CT scan slice | Abdomen | Field of view 371x371 mm
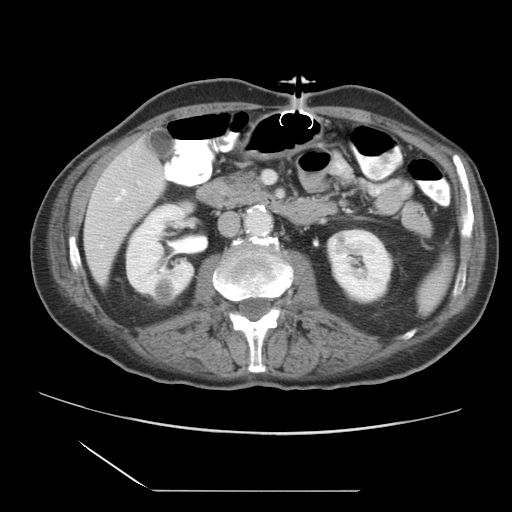

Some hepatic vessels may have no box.
{"hepatic_vessel": ["(121,189,126,195)", "(116,196,120,200)"]}